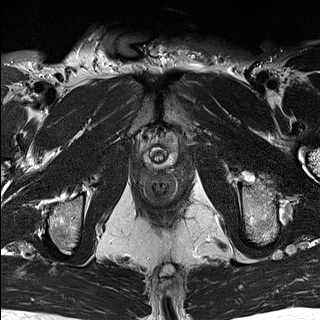
T2-weighted magnetic resonance.
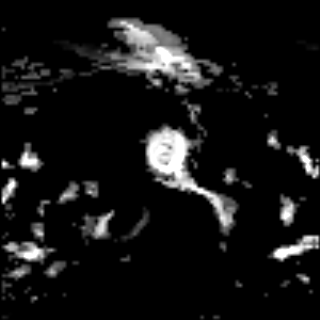
Same slice, ADC MR.
Prostate. 320x320.
Prostate transition zone: box(147, 140, 167, 162).
Prostate peripheral zone: box(144, 136, 177, 169).